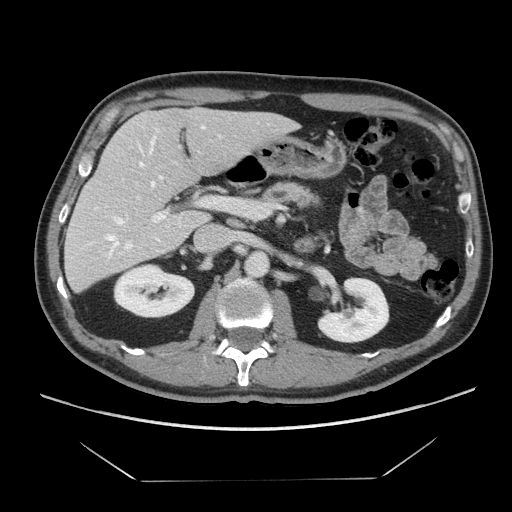 CT
Segmented structures:
• pancreas: 264 183 317 206